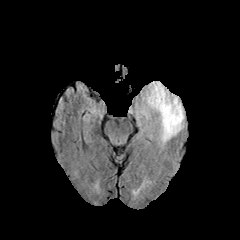
FLAIR MRI.
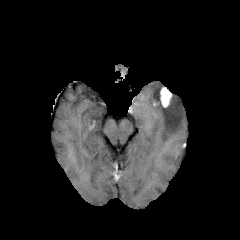
Same slice, T1-weighted MRI.
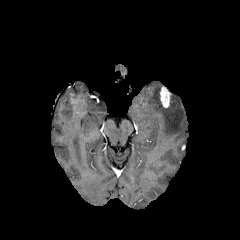
Same slice, post-contrast T1-weighted magnetic resonance.
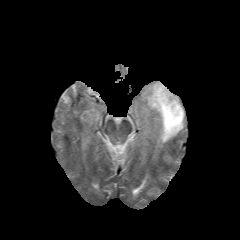
T2-weighted MR image.
<segmentation>
  <edema>(135,81,184,146)</edema>
  <enhancing_tumor>(159,85,172,107)</enhancing_tumor>
</segmentation>